Liver, 512x512, CT slice

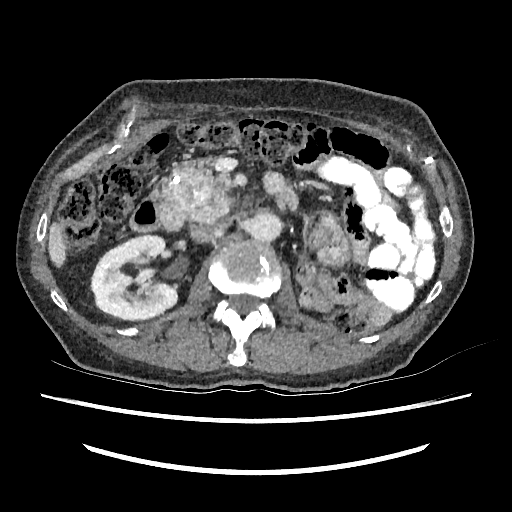 kidney: bbox(92, 235, 176, 319) | liver: bbox(49, 223, 64, 265)